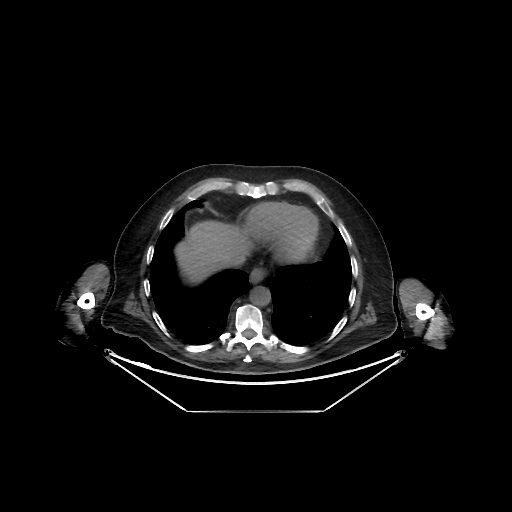 512x512 px | CT image
The liver is at 175, 221, 252, 280.